Slice 95 of 155
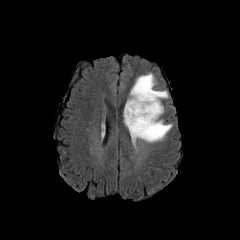
FLAIR MR image.
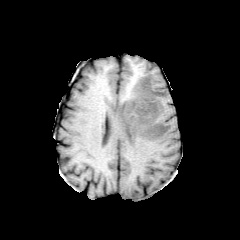
Same slice, T1-weighted MR image.
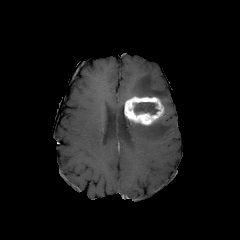
Same slice, post-contrast T1-weighted MR image.
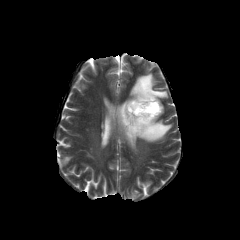
T2-weighted MR image.
The non-enhancing tumor core is bounded by x1=135, y1=103, x2=157, y2=113. The enhancing tumor appears at x1=124, y1=95, x2=164, y2=125. 2 edema regions are bounded by x1=130, y1=73, x2=168, y2=99; x1=123, y1=110, x2=172, y2=146.